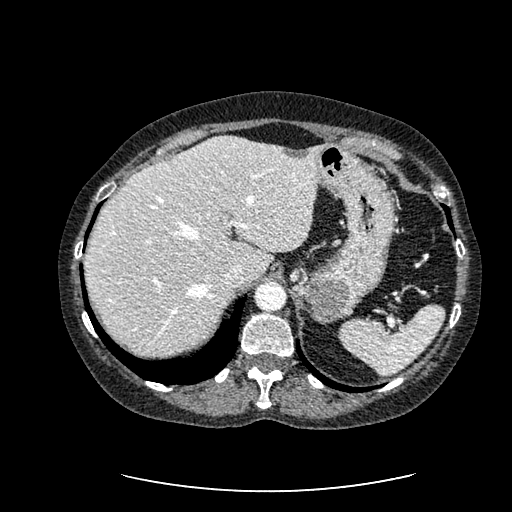
CT slice
Liver — 84,135,321,354.
Liver lesion — 282,147,309,158.